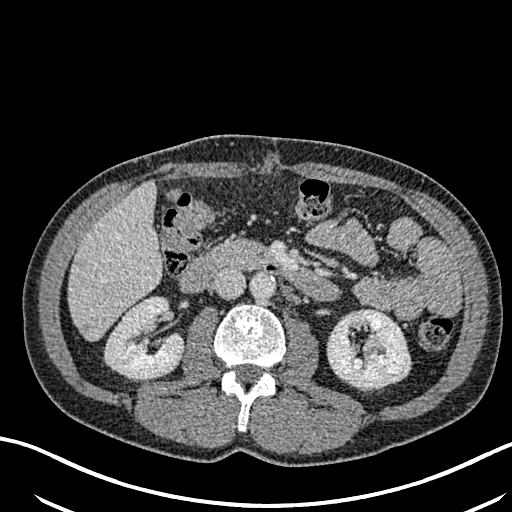 512x512 px; CT image
Liver lesion — bbox=[73, 259, 87, 269]; bbox=[78, 323, 94, 337].
Liver — bbox=[68, 182, 160, 339].
Kidney — bbox=[327, 310, 410, 387]; bbox=[105, 297, 183, 378].